Slice 122/132 | Image size 512x512 | CT scan slice 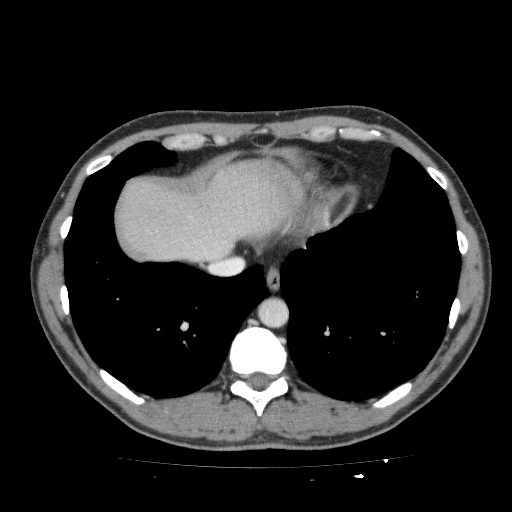
The liver lies within box=[114, 158, 304, 263].